CT scan slice, Slice index 242, Field of view 383x383 mm
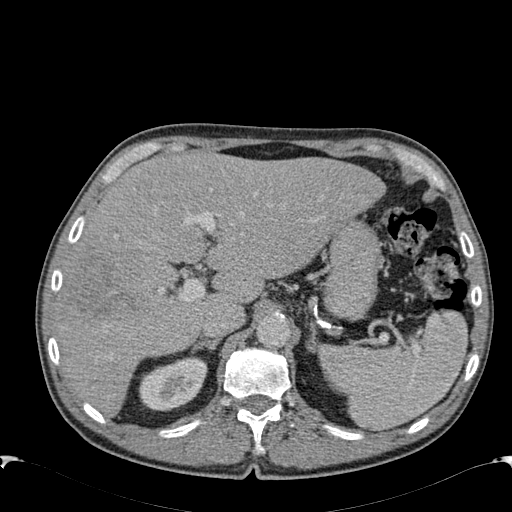 <segmentation>
  <kidney>x1=140 y1=358 x2=206 y2=410</kidney>
  <liver>x1=55 y1=153 x2=385 y2=417</liver>
  <focal_liver_lesion>x1=61 y1=251 x2=138 y2=322</focal_liver_lesion>
</segmentation>